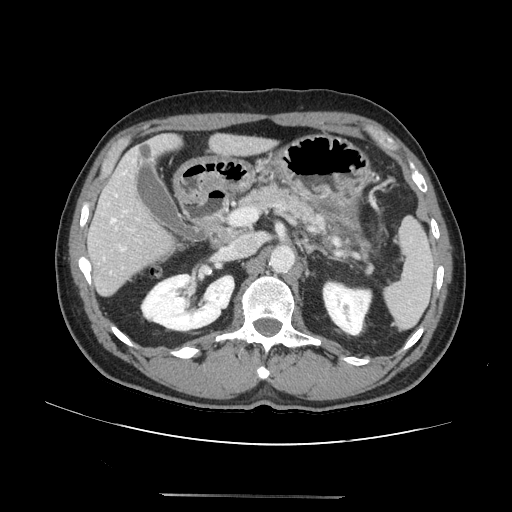 CT scan slice
Pancreas at 242,187,337,236.